FLAIR MR.
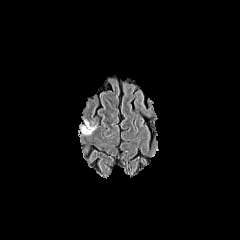
T1-weighted MR image.
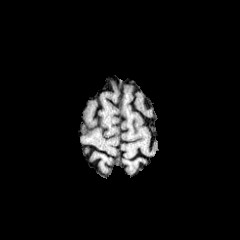
Post-contrast T1-weighted MRI.
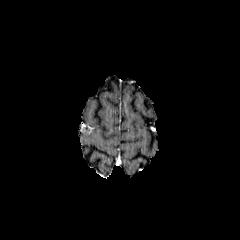
T2-weighted magnetic resonance.
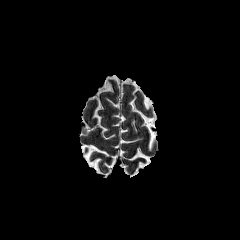
Image size 240x240. Brain.
{"non-enhancing_tumor_core": ["<box>82,125,91,134</box>"], "edema": ["<box>78,116,98,137</box>"]}